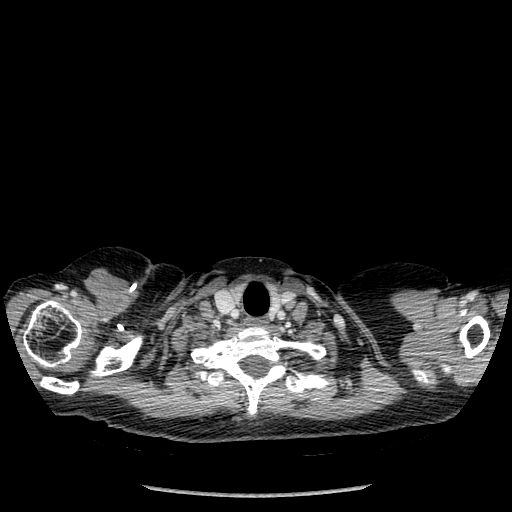
512x512 px, CT scan slice

Lung at 244 286 268 315.
Bone at 39 377 79 394, 441 364 452 373, 459 315 489 358, 191 325 334 414, 23 300 84 367, 412 369 434 384, 90 336 142 376.